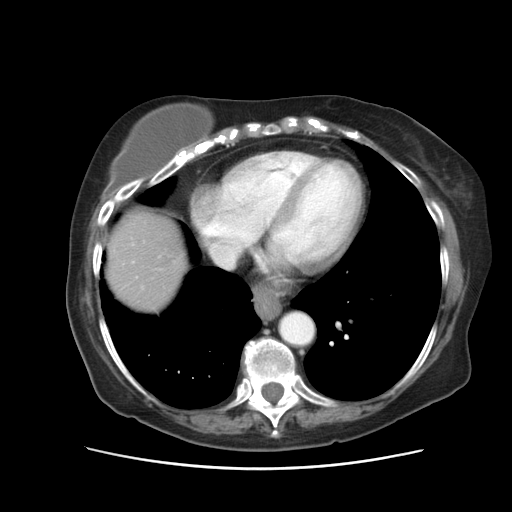 CT image | Abdomen

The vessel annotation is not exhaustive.
The hepatic vessel lies within 207:236:250:266.